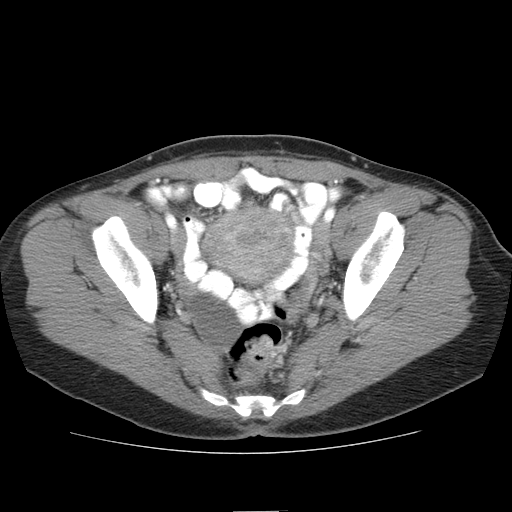

CT image.
{
  "colon_tumor": [
    "<box>235,335,280,381</box>"
  ]
}